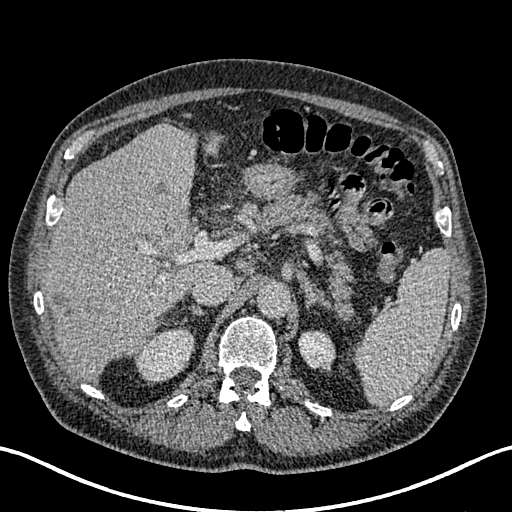
CT
2 kidney regions are located at (137,330,193,380), (299,332,333,368). 3 focal liver lesion regions appear at (160,227,185,251), (51,287,91,322), (152,179,171,195). 2 liver regions are located at (205,137,218,154), (45,125,215,380).